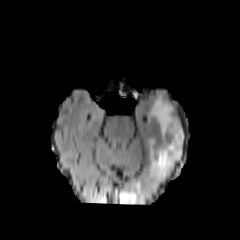
FLAIR MR.
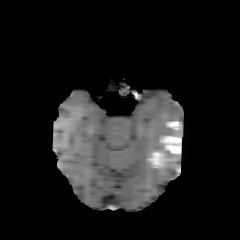
T1-weighted MR.
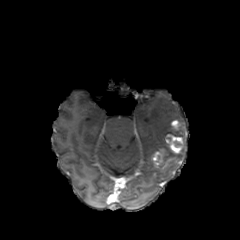
Same slice, post-contrast T1-weighted MR.
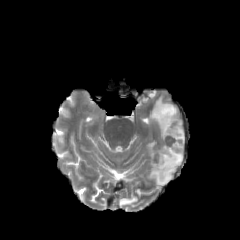
Same slice, T2-weighted MR image.
Brain
3 enhancing tumor regions appear at l=165, t=134, r=183, b=153; l=151, t=149, r=171, b=164; l=171, t=120, r=180, b=128. 2 edema regions are bounded by l=147, t=94, r=184, b=184; l=120, t=196, r=137, b=203.